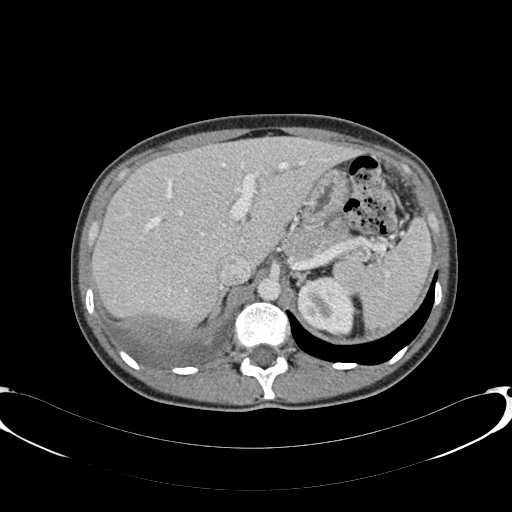 CT slice.
The kidney appears at {"x1": 298, "y1": 277, "x2": 352, "y2": 332}. The liver is located at {"x1": 91, "y1": 138, "x2": 362, "y2": 332}.